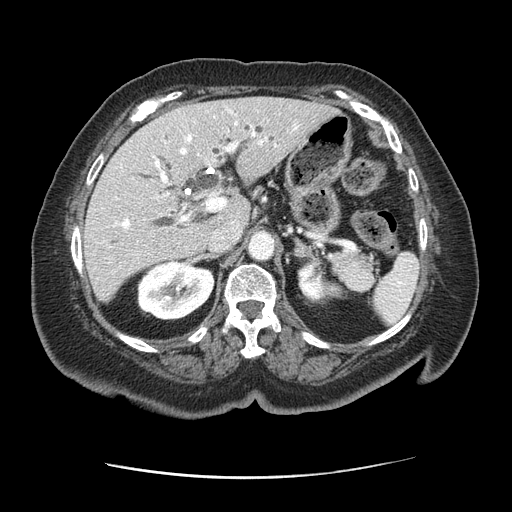

CT scan slice, Image size 512x512

Pancreas: bounding box bbox(328, 248, 374, 292).